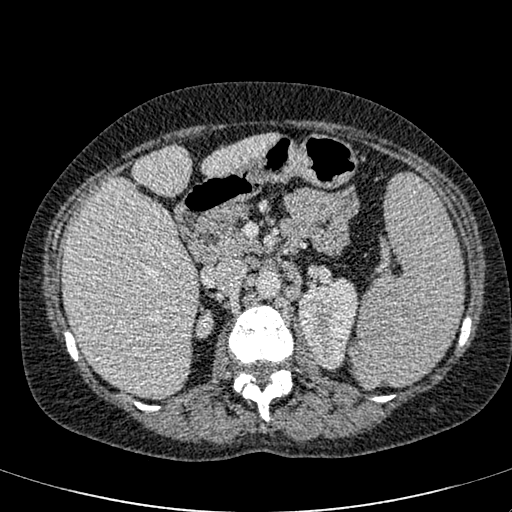
CT image. 512x512.
liver: l=203, t=135, r=278, b=176; l=131, t=146, r=189, b=193; l=64, t=177, r=197, b=396 | kidney: l=299, t=276, r=357, b=368; l=196, t=311, r=212, b=337